512x512 px; CT scan slice; Slice 87/130 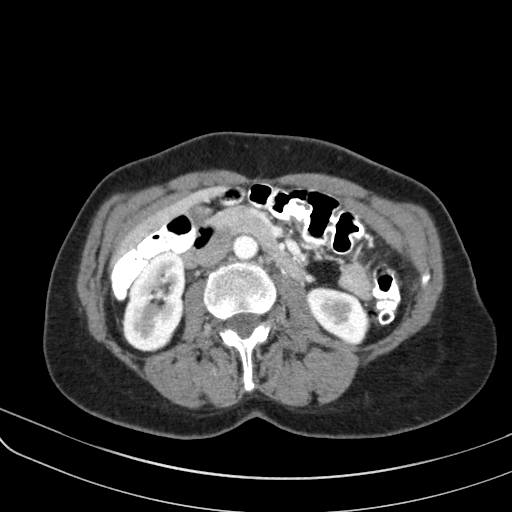 Segmented structures:
* pancreas: (x1=202, y1=207, x2=274, y2=264)